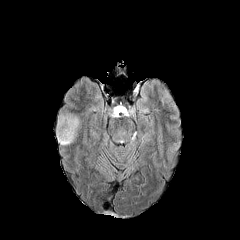
FLAIR MR.
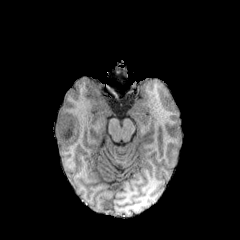
T1-weighted MR image.
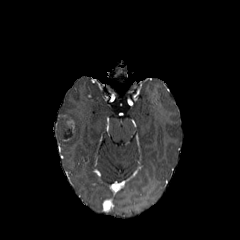
Same slice, post-contrast T1-weighted MR image.
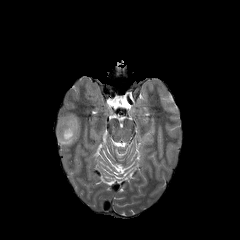
T2-weighted MRI.
240x240 px | Brain
{
  "edema": [
    "l=71, t=115, r=80, b=129",
    "l=56, t=130, r=77, b=145"
  ],
  "non-enhancing_tumor_core": [
    "l=56, t=114, r=77, b=140"
  ],
  "enhancing_tumor": [
    "l=66, t=117, r=75, b=132"
  ]
}